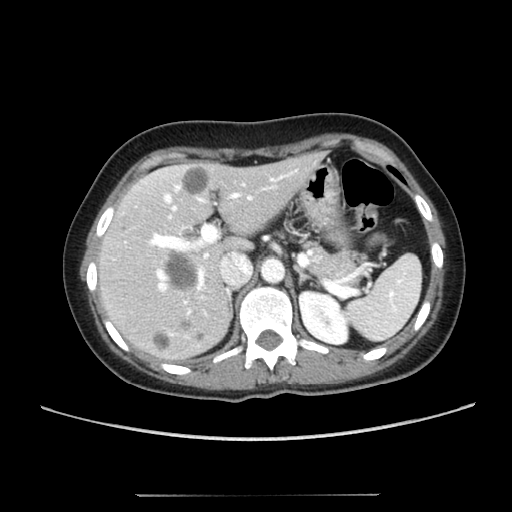
CT image
<segmentation>
  <liver_lesion>181:165:209:194, 179:318:191:329, 195:331:204:340, 163:249:198:292, 152:330:169:351</liver_lesion>
  <liver>97:150:329:359</liver>
  <kidney>299:292:346:343</kidney>
</segmentation>